FLAIR magnetic resonance.
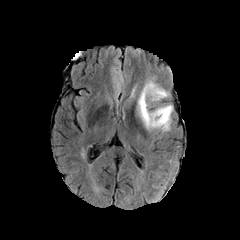
T1-weighted MR.
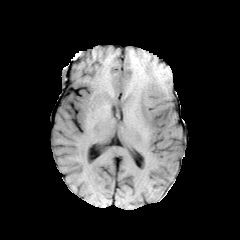
Post-contrast T1-weighted MR image.
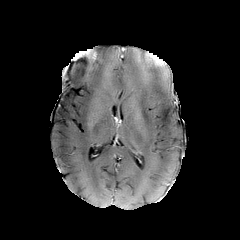
T2-weighted MR.
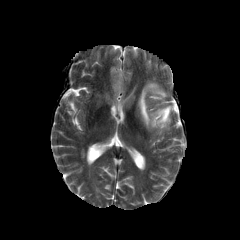
{
  "edema": [
    "l=137, t=80, r=173, b=131"
  ]
}